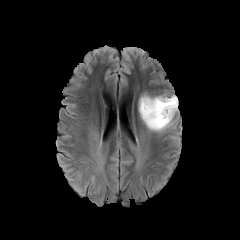
FLAIR MR image.
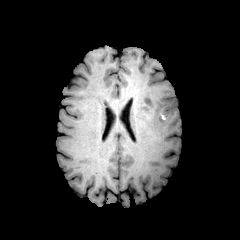
T1-weighted magnetic resonance of the same slice.
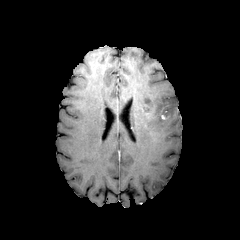
Post-contrast T1-weighted magnetic resonance.
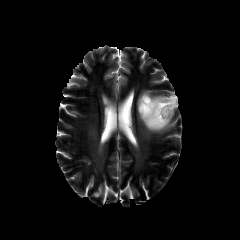
Same slice, T2-weighted MR.
Head.
non-enhancing tumor core: [139, 98, 169, 121] | edema: [137, 91, 178, 133]